CT scan slice; Slice index 37
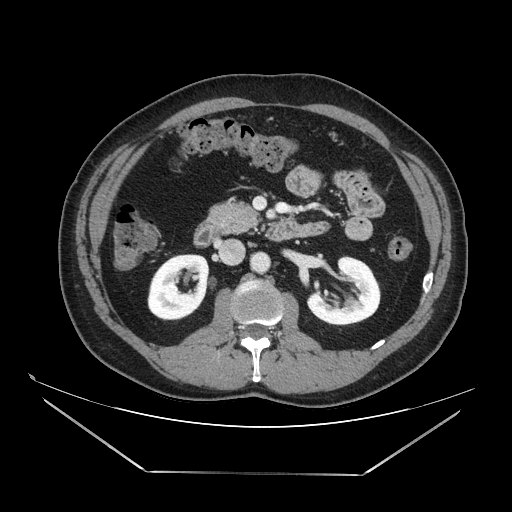

Pancreas at l=208, t=201, r=259, b=233.